Hippocampus, Slice 22 of 31, MR
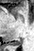 Posterior hippocampus: bounding box (x1=11, y1=38, x2=22, y2=45).